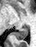
MRI slice, 36x47, Hippocampus

Annotated regions:
* posterior hippocampus: (x1=13, y1=26, x2=28, y2=40)